FLAIR MRI.
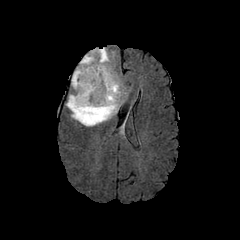
T1-weighted MR image.
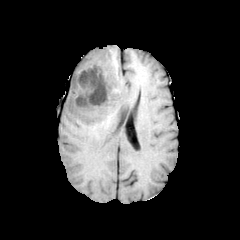
Post-contrast T1-weighted MR image.
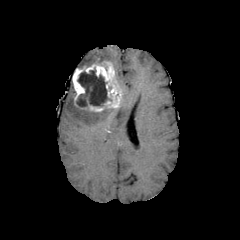
T2-weighted magnetic resonance.
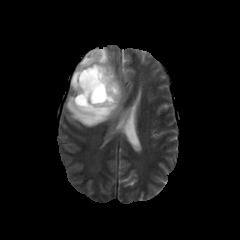
Head, 240x240 px
* non-enhancing tumor core: x1=76, y1=70, x2=111, y2=107; x1=81, y1=59, x2=95, y2=66
* enhancing tumor: x1=72, y1=56, x2=121, y2=111
* edema: x1=65, y1=91, x2=118, y2=127; x1=77, y1=47, x2=110, y2=67